Slice 50 of 103. Computed tomography. 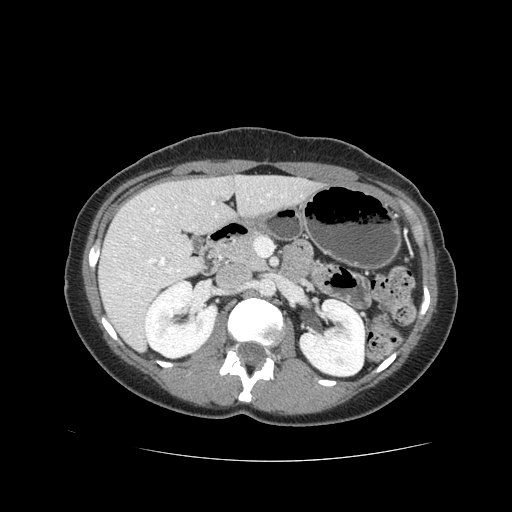
Pancreas at bbox(214, 231, 265, 270).